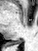 Medial temporal lobe; MRI; Image size 38x51

{"posterior_hippocampus": ["x1=9 y1=40 x2=22 y2=44"]}